FLAIR magnetic resonance.
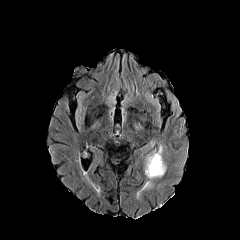
T1-weighted magnetic resonance.
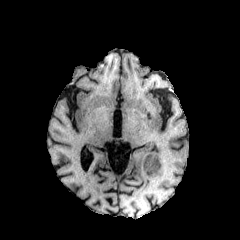
Post-contrast T1-weighted magnetic resonance.
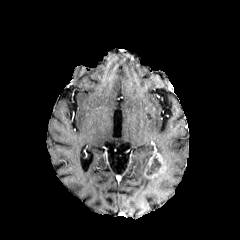
T2-weighted MR.
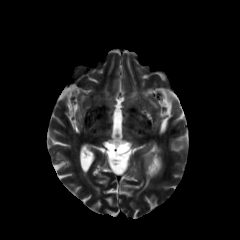
240x240 px
{
  "non-enhancing_tumor_core": [
    "[147,157,159,175]"
  ],
  "edema": [
    "[151,147,161,157]",
    "[147,167,165,179]"
  ],
  "enhancing_tumor": [
    "[143,155,153,177]",
    "[155,153,163,171]"
  ]
}